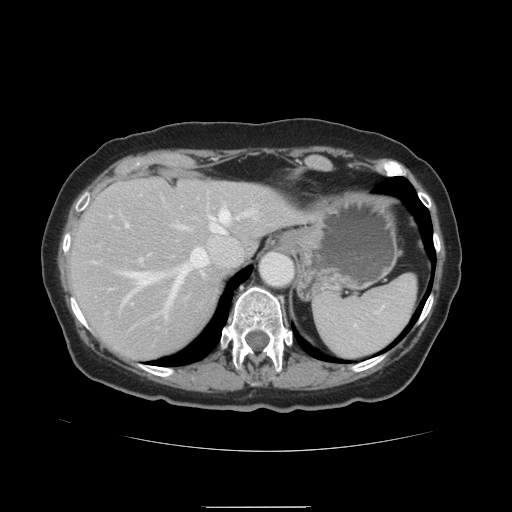
CT scan slice; 512x512 px; Abdomen
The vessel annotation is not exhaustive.
hepatic_vessel:
  - (left=126, top=224, right=127, bottom=226)
  - (left=123, top=295, right=129, bottom=302)
  - (left=201, top=272, right=202, bottom=274)
  - (left=243, top=210, right=253, bottom=215)
  - (left=121, top=271, right=156, bottom=287)
  - (left=161, top=248, right=207, bottom=317)
  - (left=207, top=208, right=229, bottom=233)
  - (left=140, top=259, right=141, bottom=261)
  - (left=236, top=215, right=240, bottom=219)